Image size 512x512. CT slice.
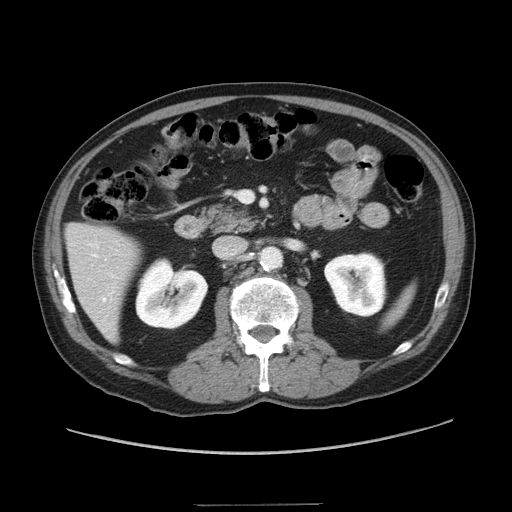

{"pancreas": ["(left=203, top=205, right=255, bottom=233)"]}